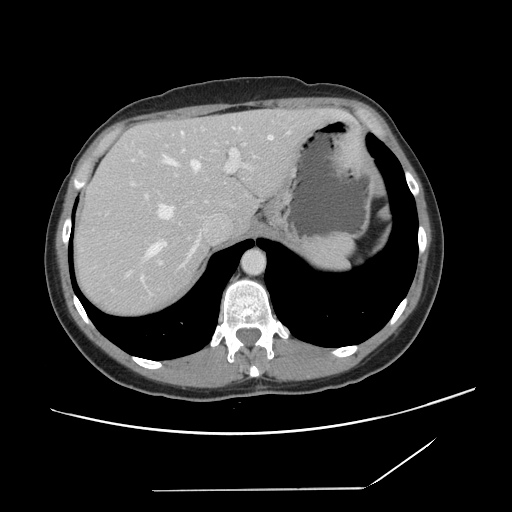
Liver, CT, Image size 512x512
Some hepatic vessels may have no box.
Principal 15 of 20 hepatic vessel regions — [158, 205, 172, 218], [191, 160, 200, 169], [232, 127, 240, 130], [127, 272, 130, 275], [132, 183, 135, 185], [147, 242, 166, 256], [202, 128, 204, 130], [181, 131, 183, 133], [268, 136, 272, 138], [162, 154, 176, 164], [159, 261, 162, 263], [139, 151, 144, 155], [141, 277, 143, 281], [182, 149, 184, 151], [225, 149, 239, 171].